Field of view 240x240 mm
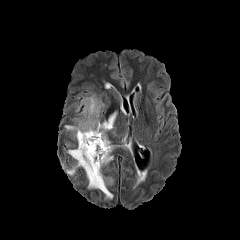
FLAIR MRI.
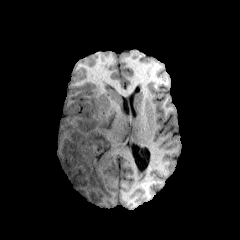
T1-weighted MR.
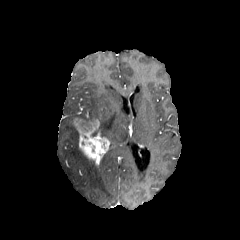
Post-contrast T1-weighted MR image of the same slice.
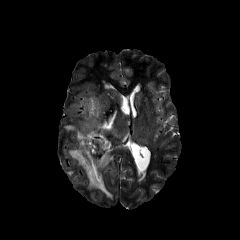
T2-weighted MRI of the same slice.
- enhancing tumor: {"x1": 73, "y1": 117, "x2": 109, "y2": 165}
- edema: {"x1": 77, "y1": 94, "x2": 103, "y2": 121}, {"x1": 66, "y1": 143, "x2": 117, "y2": 199}, {"x1": 99, "y1": 112, "x2": 117, "y2": 135}, {"x1": 64, "y1": 125, "x2": 78, "y2": 140}